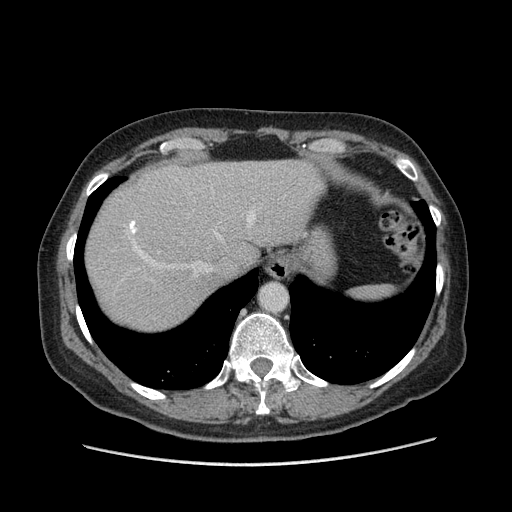 CT slice. Liver.

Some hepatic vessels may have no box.
hepatic vessel: [x1=130, y1=236, x2=212, y2=276], [x1=247, y1=205, x2=260, y2=225], [x1=215, y1=232, x2=223, y2=241], [x1=210, y1=192, x2=215, y2=197]